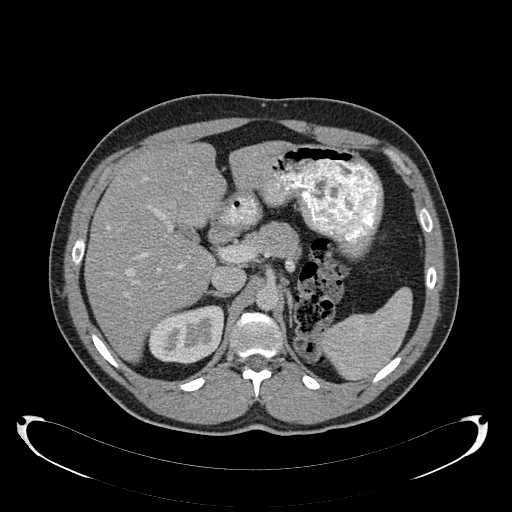 CT slice

{
  "liver": [
    "box=[86, 144, 224, 360]",
    "box=[230, 141, 290, 193]"
  ],
  "kidney": [
    "box=[149, 306, 223, 362]"
  ]
}